CT. Slice index 395. Image size 512x512.
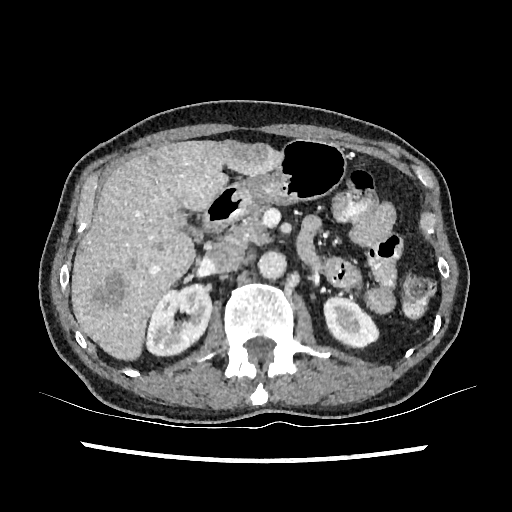
liver: [x1=71, y1=141, x2=280, y2=358] | kidney: [x1=147, y1=284, x2=211, y2=355], [x1=324, y1=298, x2=377, y2=346] | focal liver lesion: [x1=131, y1=257, x2=136, y2=267], [x1=92, y1=270, x2=125, y2=309], [x1=154, y1=242, x2=164, y2=250], [x1=218, y1=141, x2=268, y2=165]